512x512 px, CT image 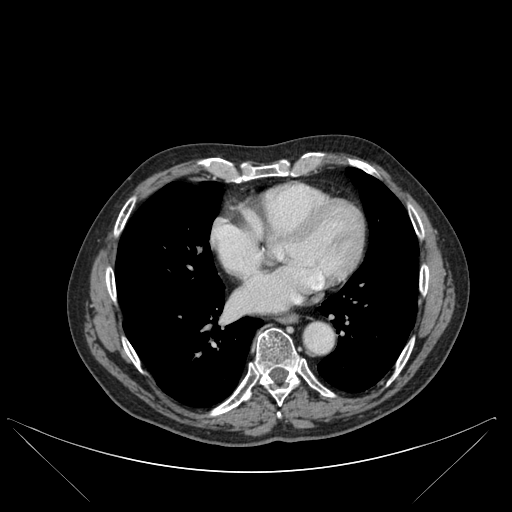
Segmented structures:
• bone: (x1=106, y1=268, x2=115, y2=300), (x1=419, y1=265, x2=428, y2=294), (x1=122, y1=339, x2=140, y2=370), (x1=301, y1=154, x2=322, y2=158), (x1=114, y1=198, x2=134, y2=234), (x1=211, y1=328, x2=334, y2=415), (x1=393, y1=339, x2=413, y2=377), (x1=198, y1=159, x2=288, y2=182), (x1=409, y1=206, x2=423, y2=236)
• lung: (x1=317, y1=167, x2=418, y2=392), (x1=115, y1=181, x2=262, y2=406)